240x240 px. Head.
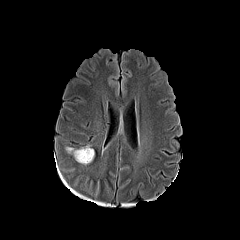
FLAIR MRI.
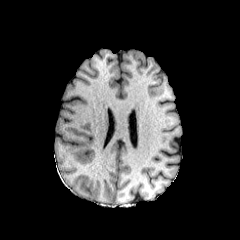
T1-weighted magnetic resonance.
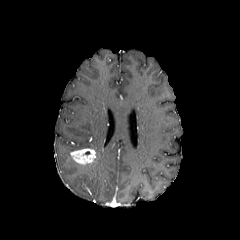
Post-contrast T1-weighted MRI.
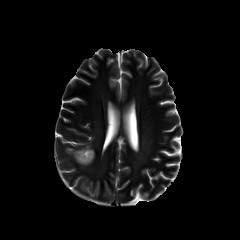
Same slice, T2-weighted MR image.
The edema lies within box(78, 143, 92, 149). The enhancing tumor lies within box(70, 148, 95, 164).